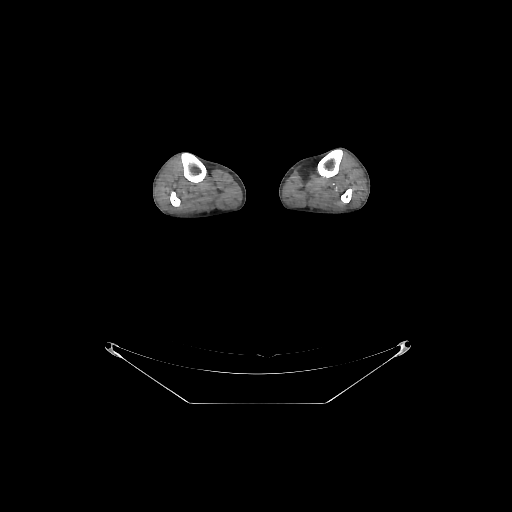

Computed tomography. Image size 512x512. <segmentation>
  <bone>[x1=318, y1=149, x2=342, y2=177], [x1=341, y1=189, x2=352, y2=202], [x1=170, y1=192, x2=180, y2=206], [x1=181, y1=153, x2=206, y2=182]</bone>
</segmentation>